Image size 240x240 | Field of view 240 mm wide, 1.00 mm slice spacing | Brain
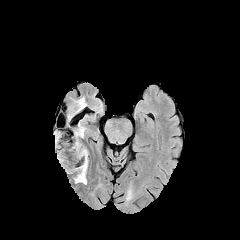
FLAIR MR.
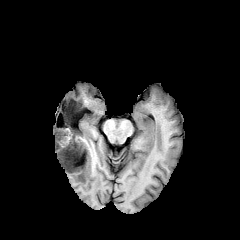
T1-weighted MRI.
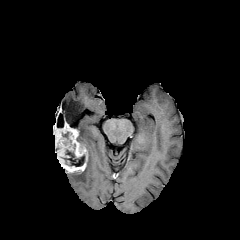
Post-contrast T1-weighted magnetic resonance.
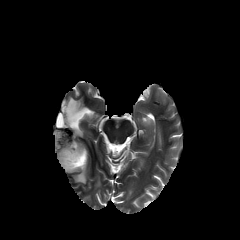
Same slice, T2-weighted MR.
Non-enhancing tumor core: (64, 150, 87, 166), (68, 103, 78, 115), (56, 122, 73, 147).
Edema: (73, 165, 89, 184), (68, 97, 85, 111), (70, 120, 85, 143).
Enhancing tumor: (54, 122, 87, 172).